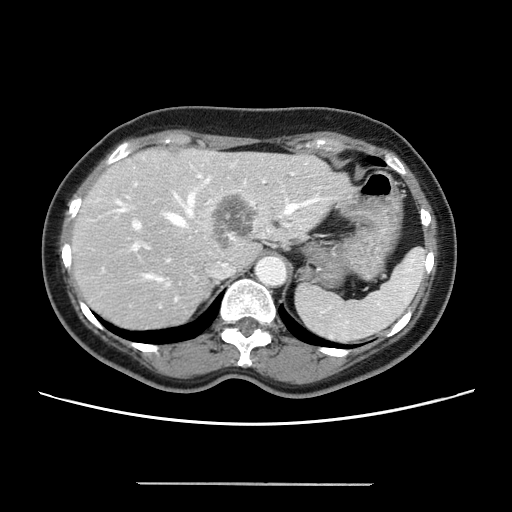 Computed tomography, Abdomen
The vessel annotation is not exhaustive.
7 hepatic vessel regions are located at rect(133, 244, 137, 249); rect(118, 205, 124, 211); rect(167, 214, 185, 225); rect(133, 221, 139, 228); rect(185, 195, 193, 214); rect(144, 274, 160, 280); rect(285, 200, 314, 213). The liver tumor lies within rect(214, 196, 253, 242).